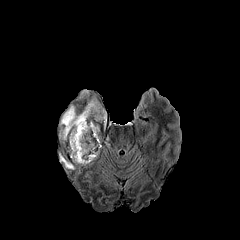
FLAIR MR image.
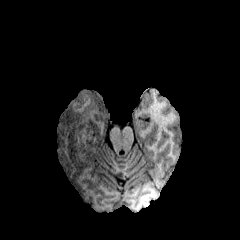
T1-weighted MR image of the same slice.
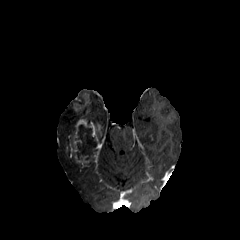
Post-contrast T1-weighted magnetic resonance.
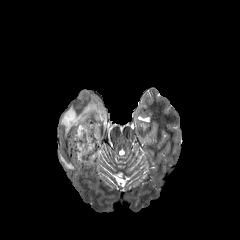
Same slice, T2-weighted magnetic resonance.
Brain.
3 non-enhancing tumor core regions are bounded by bbox=[74, 103, 89, 124]; bbox=[77, 125, 96, 159]; bbox=[66, 125, 75, 144]. 3 edema regions are located at bbox=[58, 152, 75, 169]; bbox=[58, 92, 82, 144]; bbox=[89, 96, 107, 122]. 2 enhancing tumor regions are bounded by bbox=[73, 93, 90, 115]; bbox=[66, 118, 101, 166].